Field of view 320 mm wide, 0.80 mm slice spacing; Computed tomography
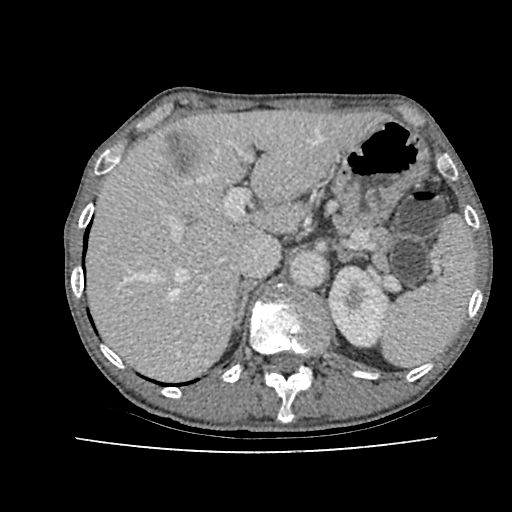

Focal liver lesion: (164,131,200,177).
Liver: (89,111,378,379).
Kidney: (329,269,387,345).